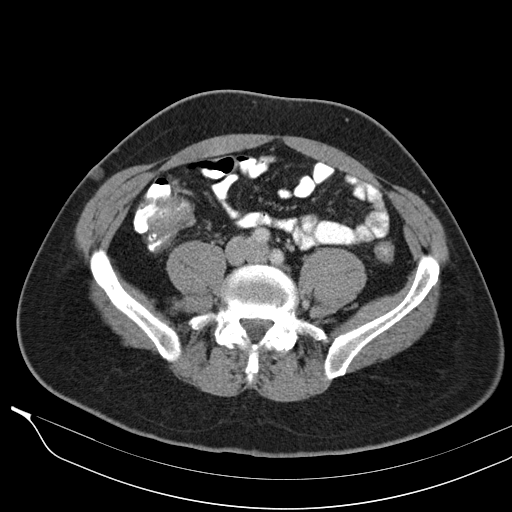 Image size 512x512, CT slice

<segmentation>
  <colon_tumor>(left=140, top=196, right=152, bottom=206), (left=141, top=196, right=193, bottom=253)</colon_tumor>
</segmentation>